FLAIR MRI.
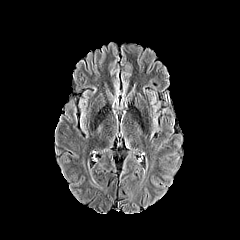
T1-weighted magnetic resonance.
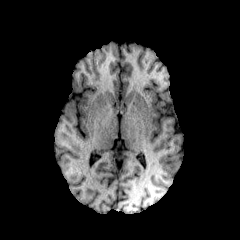
Post-contrast T1-weighted magnetic resonance.
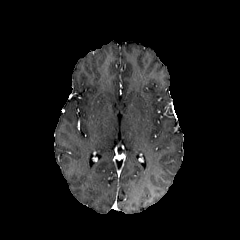
T2-weighted magnetic resonance.
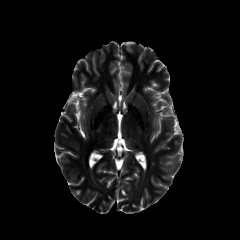
Brain | Image size 240x240
{"edema": ["<bbox>151, 110, 159, 138</bbox>"]}